Slice 67/155; 240x240; Image width 240 mm
FLAIR magnetic resonance.
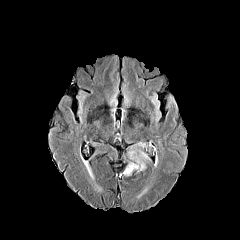
T1-weighted magnetic resonance.
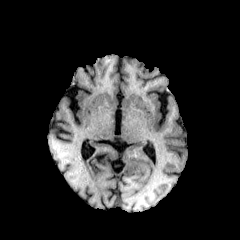
Post-contrast T1-weighted MRI.
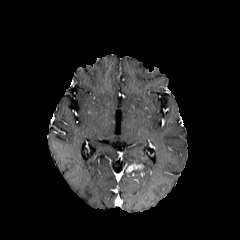
T2-weighted magnetic resonance.
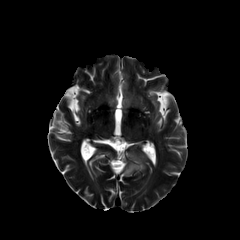
The enhancing tumor is bounded by bbox=[123, 160, 145, 176].